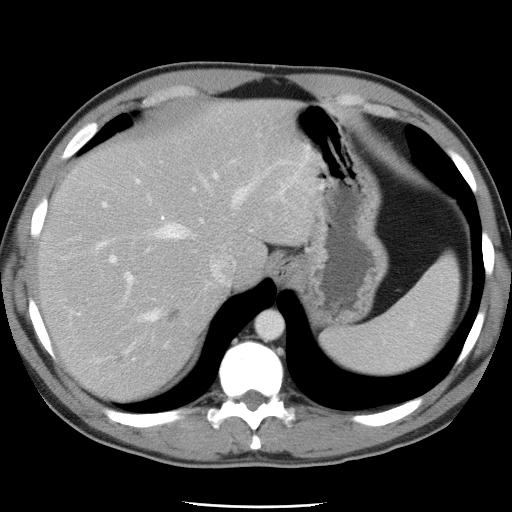

CT slice, Abdomen
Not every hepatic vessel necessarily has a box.
hepatic_vessel:
  - box(137, 309, 161, 321)
  - box(211, 257, 227, 282)
  - box(280, 185, 285, 193)
  - box(109, 255, 117, 262)
  - box(231, 179, 256, 208)
  - box(137, 181, 138, 182)
  - box(102, 201, 107, 207)
  - box(95, 241, 108, 250)
  - box(124, 271, 134, 294)
  - box(193, 188, 194, 189)
  - box(213, 174, 216, 176)
  - box(199, 218, 202, 222)
  - box(149, 216, 193, 239)
liver_tumor:
  - box(165, 308, 182, 322)